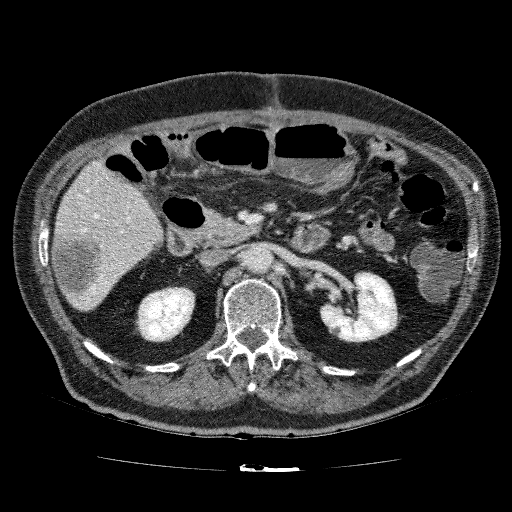 CT
2 kidney regions are bounded by {"x1": 320, "y1": 272, "x2": 397, "y2": 341}, {"x1": 137, "y1": 287, "x2": 194, "y2": 341}. The liver appears at {"x1": 54, "y1": 157, "x2": 164, "y2": 311}. 2 focal liver lesion regions are bounded by {"x1": 145, "y1": 235, "x2": 163, "y2": 256}, {"x1": 52, "y1": 229, "x2": 103, "y2": 296}.